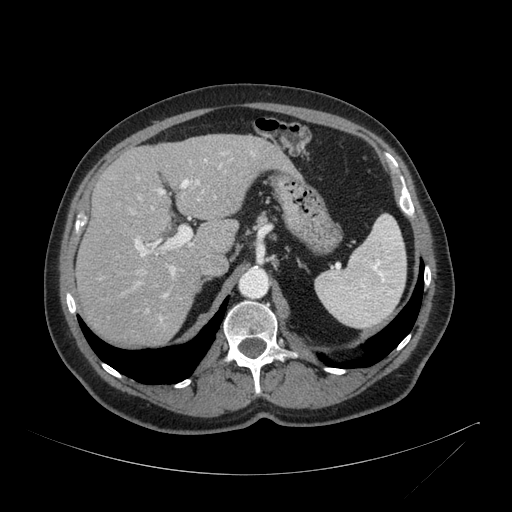

CT scan slice; 512x512 px; Liver
The liver is at (75,135,304,345).